Slice index 16, MRI 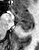
posterior hippocampus: box(17, 21, 32, 30) | anterior hippocampus: box(11, 10, 32, 21)